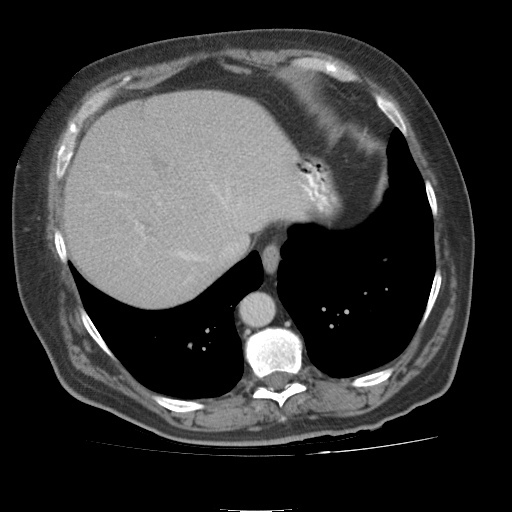 CT slice; 512x512 px
<segmentation>
  <liver>rect(66, 93, 305, 308)</liver>
</segmentation>